512x512 px. CT scan slice.
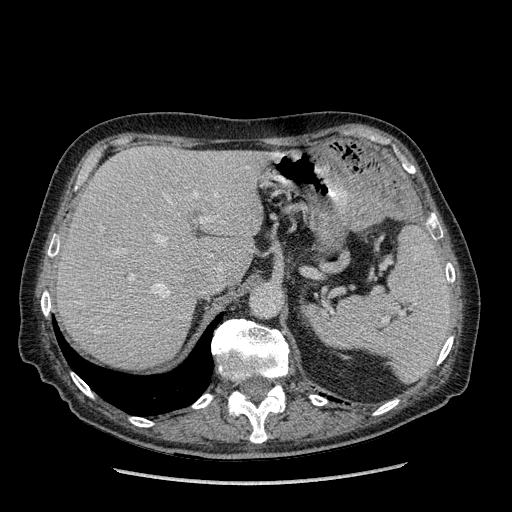 The liver is at rect(57, 146, 266, 370).